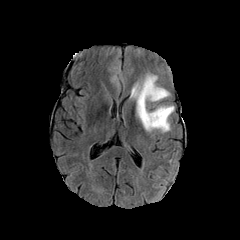
FLAIR MR image.
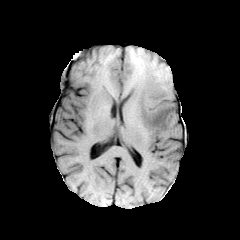
Same slice, T1-weighted MRI.
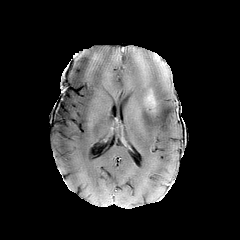
Post-contrast T1-weighted MR of the same slice.
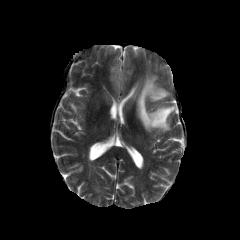
T2-weighted MR.
Brain
edema: (x1=129, y1=73, x2=175, y2=132) | enhancing tumor: (x1=147, y1=91, x2=154, y2=104)